FLAIR MR.
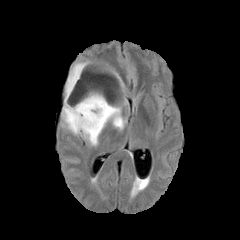
T1-weighted MR image.
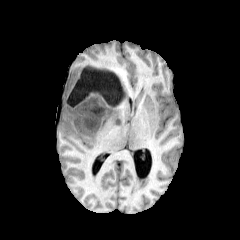
Post-contrast T1-weighted MR image.
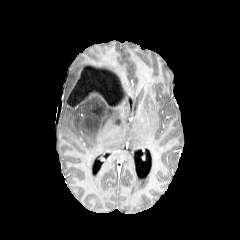
T2-weighted MR image.
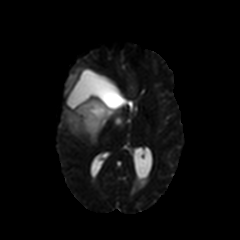
240x240 | Brain
non-enhancing tumor core: 71,70,121,130 | edema: 61,62,129,145